Head
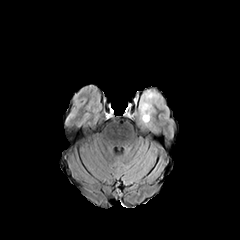
FLAIR magnetic resonance.
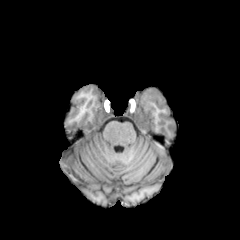
T1-weighted MR of the same slice.
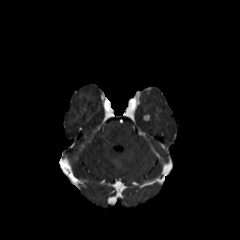
Post-contrast T1-weighted MR.
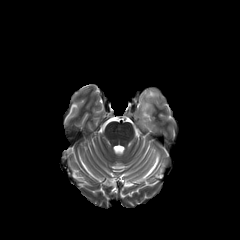
T2-weighted magnetic resonance.
The edema appears at [x1=135, y1=91, x2=161, y2=132].